512x512; Slice index 360; Computed tomography 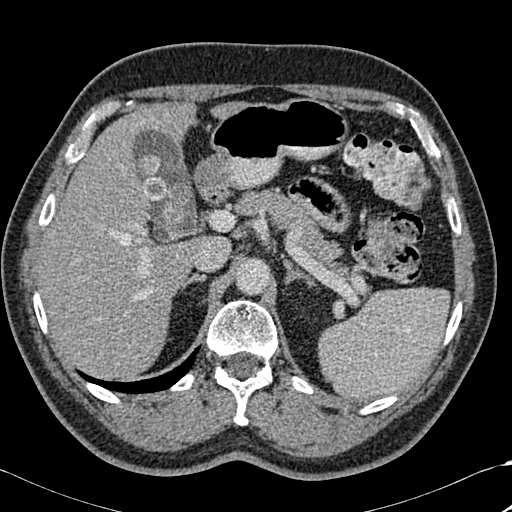

The lung is bounded by rect(77, 346, 199, 393). 10 bone regions appear at rect(34, 293, 46, 332); rect(445, 303, 461, 343); rect(361, 396, 395, 413); rect(207, 301, 277, 424); rect(447, 199, 460, 233); rect(172, 375, 193, 390); rect(39, 195, 54, 225); rect(87, 383, 118, 402); rect(292, 377, 312, 393); rect(67, 116, 95, 160). The liver is bounded by rect(39, 105, 195, 380).